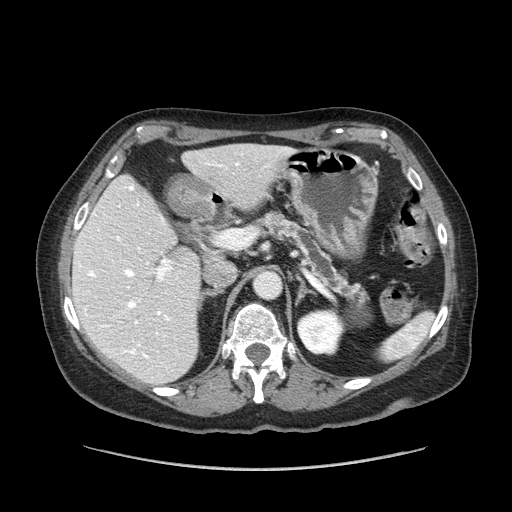 CT
Pancreatic tumor — x1=263, y1=212, x2=284, y2=226.
Pancreas — x1=257, y1=216, x2=366, y2=304.